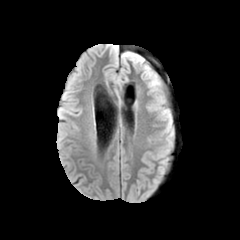
FLAIR MR.
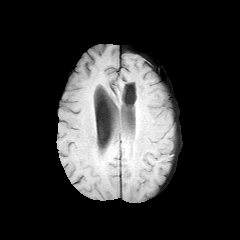
T1-weighted MRI of the same slice.
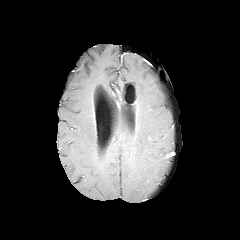
Same slice, post-contrast T1-weighted MRI.
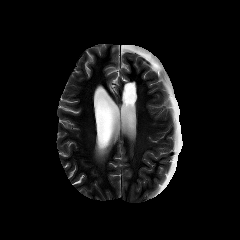
Same slice, T2-weighted magnetic resonance.
240x240
Edema: l=152, t=104, r=171, b=131; l=144, t=66, r=161, b=89.